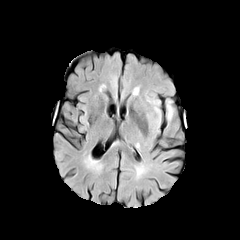
FLAIR magnetic resonance.
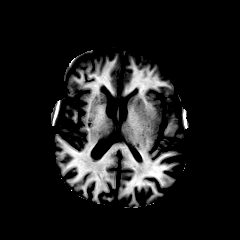
T1-weighted MRI.
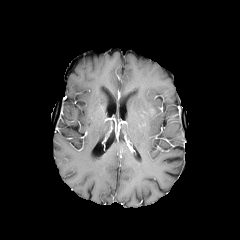
Same slice, post-contrast T1-weighted MR image.
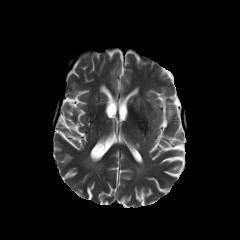
T2-weighted MR of the same slice.
Head; Image size 240x240
• edema: (166,100,173,119)